CT; 512x512; Liver 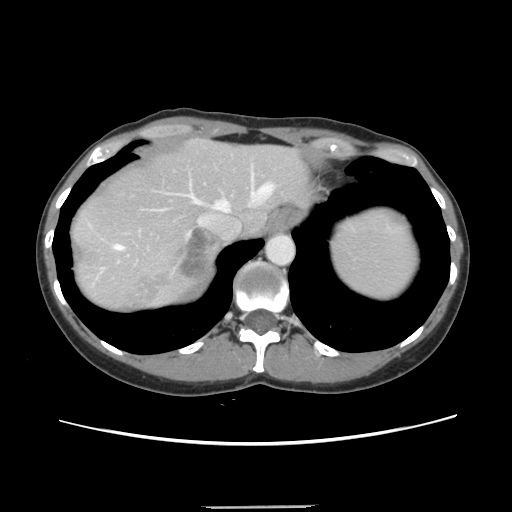
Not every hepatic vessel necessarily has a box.
The liver tumor lies within (182, 230, 207, 274). 7 hepatic vessel regions are located at (198, 218, 202, 224), (154, 174, 205, 205), (141, 208, 168, 211), (100, 268, 102, 271), (114, 244, 122, 249), (248, 167, 272, 204), (211, 199, 228, 211).